Head
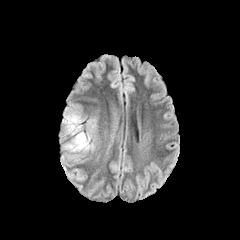
FLAIR MR image.
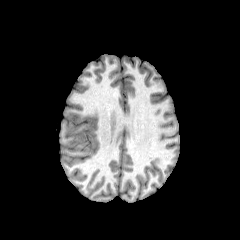
Same slice, T1-weighted MR.
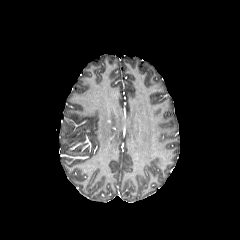
Same slice, post-contrast T1-weighted MRI.
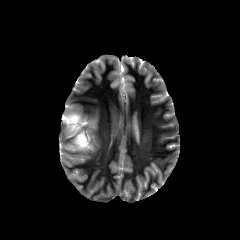
T2-weighted MR of the same slice.
{
  "edema": [
    "box(68, 146, 88, 152)",
    "box(62, 106, 96, 151)"
  ],
  "non-enhancing_tumor_core": [
    "box(62, 116, 78, 124)",
    "box(78, 134, 87, 150)"
  ]
}